Abdomen | Computed tomography

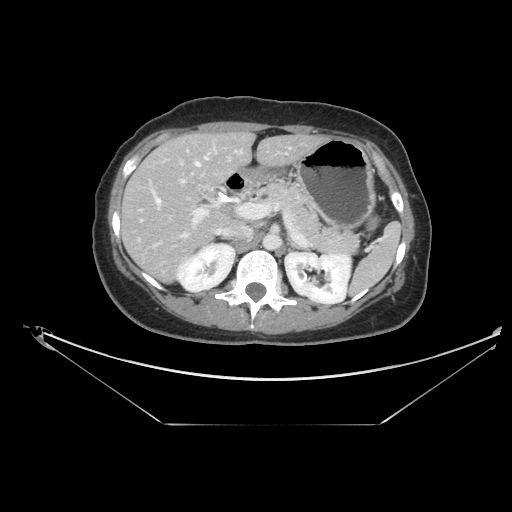

Segmented structures:
* pancreas: 257, 183, 361, 253